Field of view 240 mm wide, 1.00 mm slice spacing | Slice 27/155 | Head
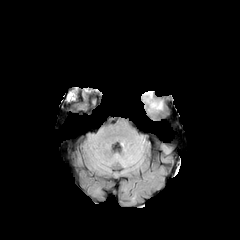
FLAIR magnetic resonance.
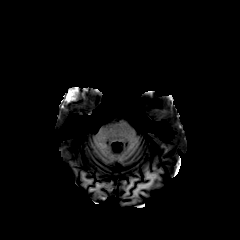
T1-weighted MR.
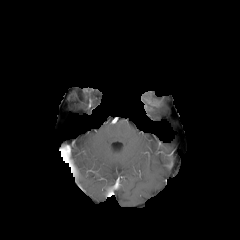
Post-contrast T1-weighted MRI of the same slice.
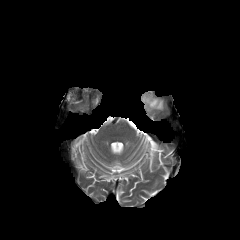
T2-weighted MR.
The enhancing tumor is located at (142, 98, 161, 107).